CT scan slice. Abdomen. Image width 360 mm.

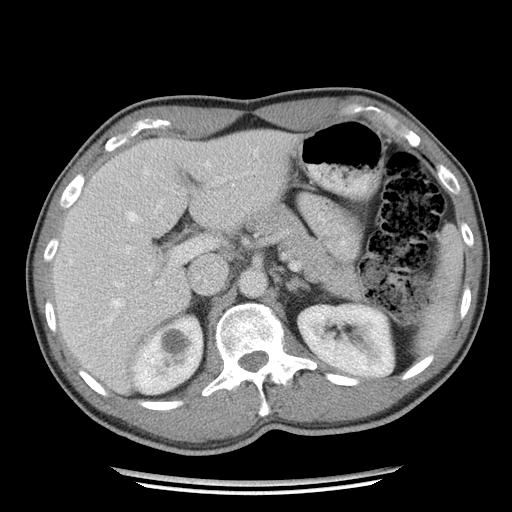 pancreas: (251,207,361,298) | pancreatic tumor: (305,259,328,283)